Slice 45/155.
FLAIR magnetic resonance.
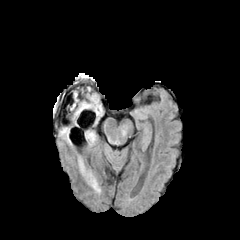
T1-weighted MR image.
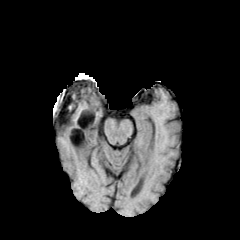
Post-contrast T1-weighted MR.
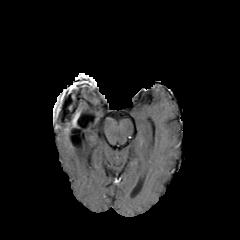
T2-weighted MR image.
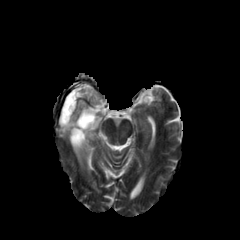
Edema: <bbox>59, 126, 73, 142</bbox>, <bbox>78, 156, 99, 191</bbox>, <bbox>76, 93, 101, 115</bbox>.